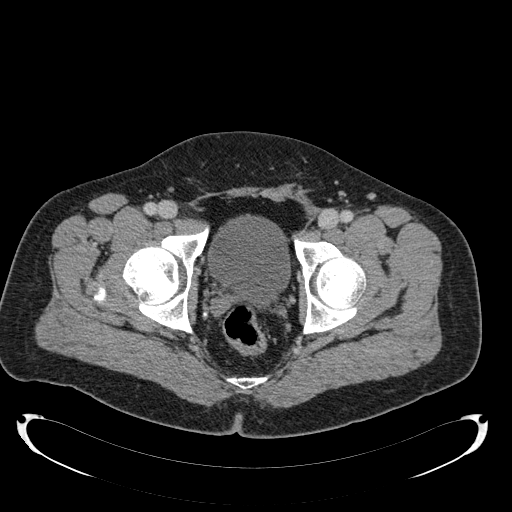 512x512, CT image, Pelvis

urinary bladder: bbox(207, 215, 290, 309)